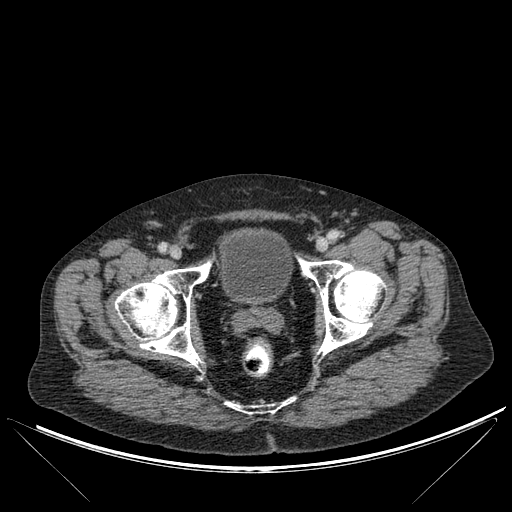 Image size 512x512; CT

Urinary bladder = <bbox>218, 227, 293, 301</bbox>.
Bone = <bbox>115, 262, 211, 365</bbox>, <bbox>245, 397, 294, 414</bbox>, <bbox>225, 402, 241, 410</bbox>, <bbox>298, 259, 384, 355</bbox>.